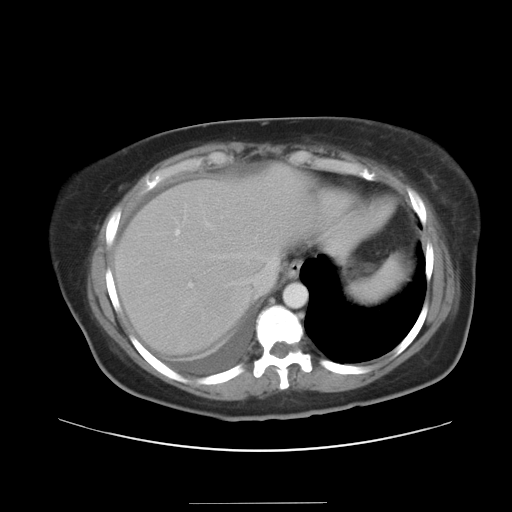

512x512 px; CT image; Abdomen
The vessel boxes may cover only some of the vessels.
The hepatic vessel is located at x1=230 y1=252 x2=277 y2=292.